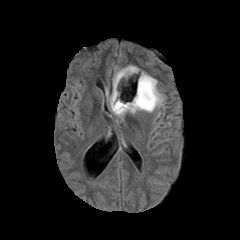
FLAIR MRI.
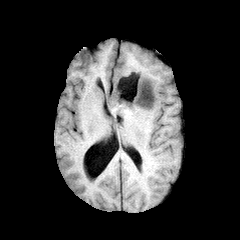
T1-weighted MRI of the same slice.
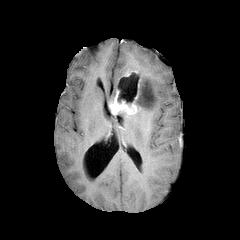
Post-contrast T1-weighted MR image.
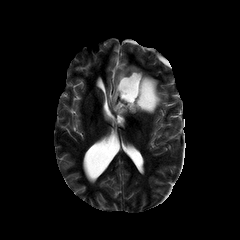
T2-weighted MRI.
Head; 240x240 px
Segmented structures:
- edema: 105,65,164,113
- non-enhancing tumor core: 117,78,141,109
- enhancing tumor: 109,91,137,114